Head
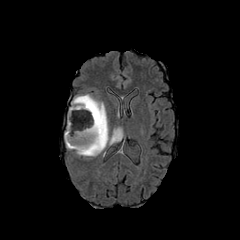
FLAIR MR image.
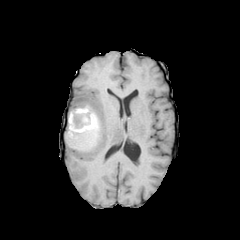
T1-weighted MR image of the same slice.
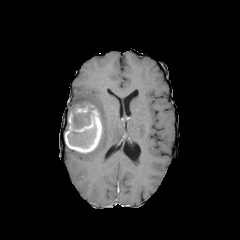
Post-contrast T1-weighted magnetic resonance.
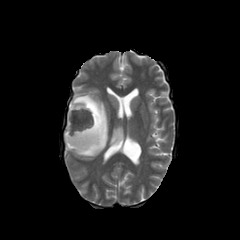
Same slice, T2-weighted magnetic resonance.
Edema: bounding box bbox=[68, 93, 123, 156].
Enhancing tumor: bounding box bbox=[75, 105, 88, 111]; bbox=[64, 109, 102, 153].
Non-enhancing tumor core: bounding box bbox=[68, 127, 94, 145]; bbox=[71, 102, 95, 128].